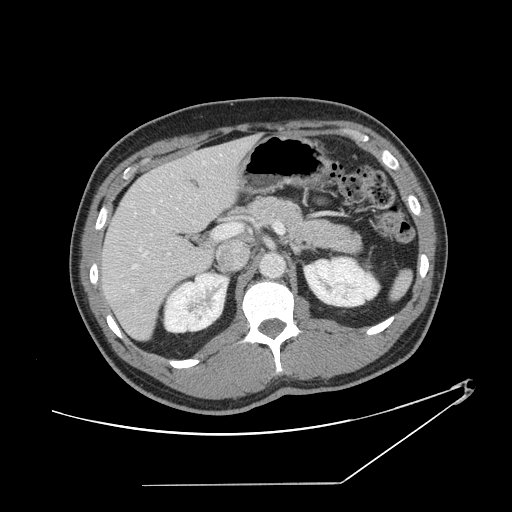 CT slice. Image size 512x512.
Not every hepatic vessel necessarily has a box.
9 hepatic vessel regions are located at region(131, 290, 133, 292); region(139, 249, 147, 256); region(196, 196, 197, 198); region(153, 210, 154, 212); region(132, 264, 137, 268); region(160, 200, 161, 202); region(179, 196, 179, 199); region(168, 253, 169, 254); region(203, 162, 205, 163).